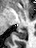

Medial temporal lobe. 36x48. Magnetic resonance.
Posterior hippocampus: region(15, 30, 26, 38).